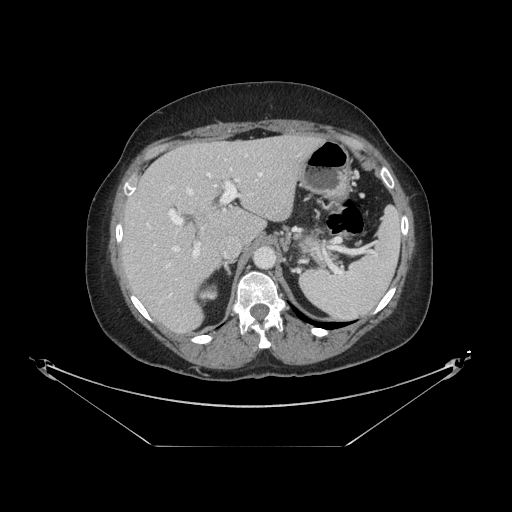
CT scan slice. Abdomen.
- pancreas: left=298, top=231, right=339, bottom=263